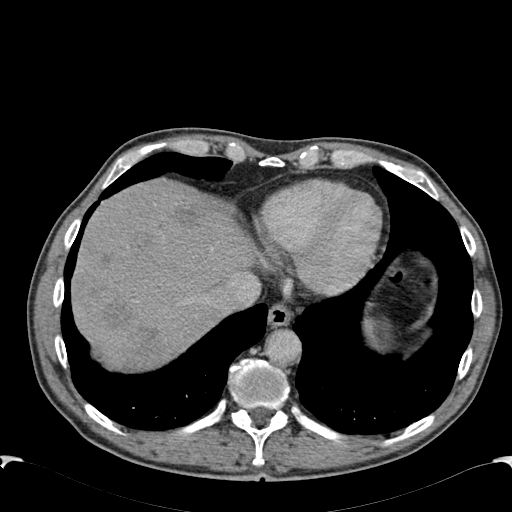

Liver, CT, 512x512

Liver lesion: (x1=104, y1=301, x2=131, y2=324), (x1=177, y1=206, x2=203, y2=226), (x1=135, y1=327, x2=171, y2=365).
Liver: (x1=71, y1=178, x2=254, y2=368).